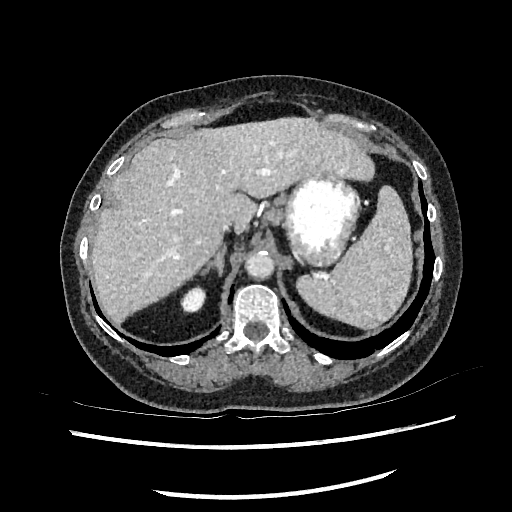

CT; Image size 512x512
Liver = (left=90, top=118, right=374, bottom=324).
Kidney = (left=183, top=289, right=203, bottom=310).